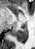

MRI slice
posterior hippocampus: x1=10, y1=24, x2=28, y2=40